CT scan slice, Abdomen, Image width 291 mm
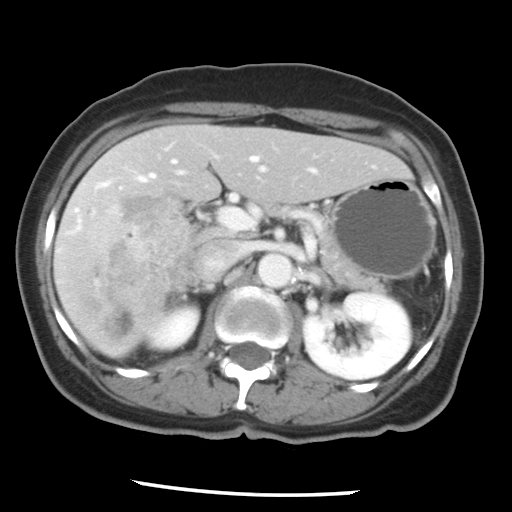
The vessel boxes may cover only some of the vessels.
<segmentation>
  <hepatic_vessel>x1=171 y1=159 x2=176 y2=163, x1=83 y1=178 x2=114 y2=193, x1=261 y1=166 x2=264 y2=169, x1=250 y1=155 x2=258 y2=162, x1=220 y1=208 x2=256 y2=231, x1=234 y1=244 x2=266 y2=256, x1=177 y1=170 x2=182 y2=174, x1=133 y1=172 x2=155 y2=181, x1=70 y1=226 x2=79 y2=232, x1=76 y1=210 x2=80 y2=222, x1=310 y1=169 x2=315 y2=172, x1=205 y1=254 x2=225 y2=270</hepatic_vessel>
  <liver_tumor>x1=98 y1=191 x2=188 y2=347</liver_tumor>
</segmentation>